Head | Field of view 240 mm wide, 1.00 mm slice spacing | Slice index 41
FLAIR magnetic resonance.
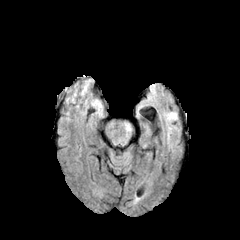
T1-weighted MR image.
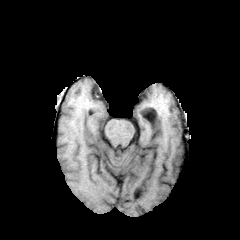
Post-contrast T1-weighted magnetic resonance.
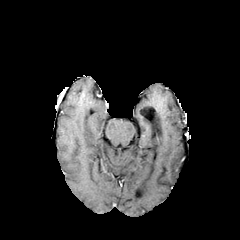
T2-weighted MR.
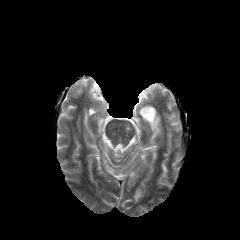
- edema: 167,126,171,146; 167,113,176,125